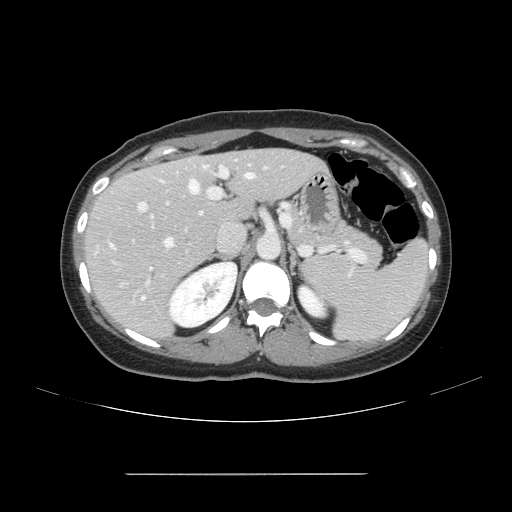 Liver | CT

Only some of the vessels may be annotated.
Hepatic vessel = (110, 244, 114, 249), (245, 173, 253, 178), (264, 167, 266, 168), (161, 180, 163, 181), (150, 215, 152, 217), (200, 212, 202, 213), (138, 202, 146, 210), (142, 296, 144, 299), (165, 238, 172, 246), (189, 179, 199, 193), (208, 187, 221, 198), (203, 165, 207, 168), (219, 165, 228, 177).